512x512, CT, Abdomen

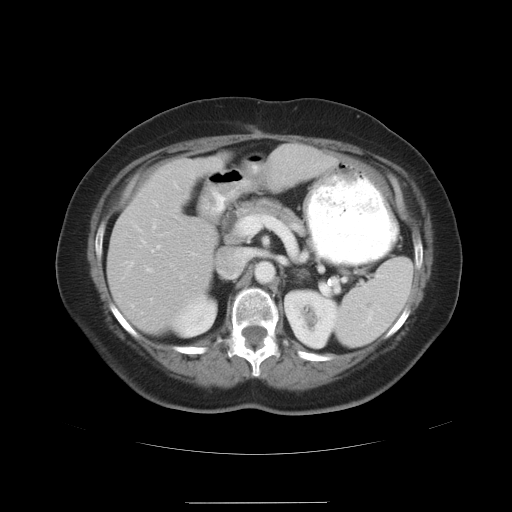 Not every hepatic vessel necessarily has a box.
Hepatic vessel = x1=134 y1=224 x2=140 y2=231, x1=151 y1=244 x2=161 y2=251, x1=153 y1=225 x2=155 y2=227, x1=257 y1=215 x2=263 y2=218, x1=156 y1=204 x2=157 y2=206, x1=125 y1=261 x2=132 y2=271, x1=238 y1=216 x2=263 y2=235, x1=235 y1=249 x2=256 y2=264, x1=141 y1=239 x2=149 y2=245.